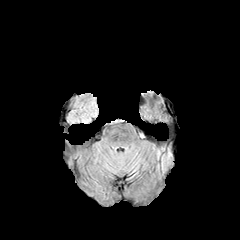
FLAIR MR image.
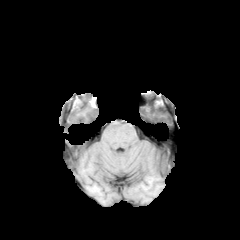
Same slice, T1-weighted MR image.
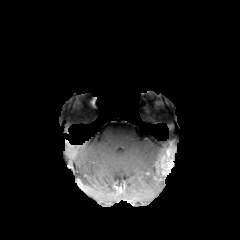
Post-contrast T1-weighted magnetic resonance.
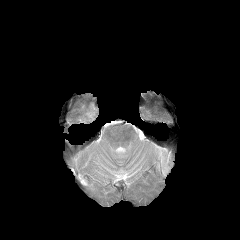
T2-weighted MR of the same slice.
Head
<segmentation>
  <non-enhancing_tumor_core>(left=152, top=146, right=175, bottom=176)</non-enhancing_tumor_core>
</segmentation>